Liver | CT scan slice

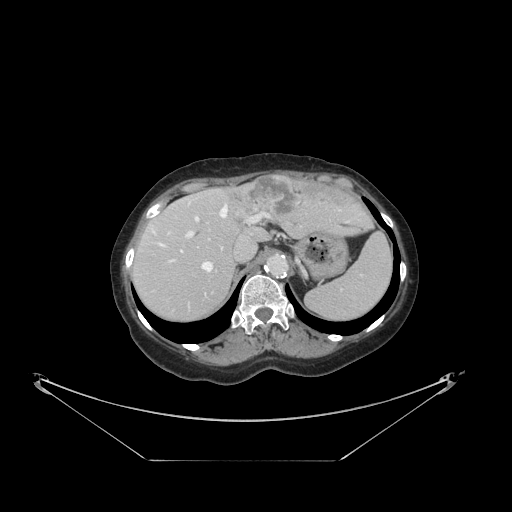 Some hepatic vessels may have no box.
{"hepatic_vessel": ["<box>180,250,182,251</box>", "<box>157,243,164,246</box>", "<box>194,216,198,221</box>", "<box>219,205,226,217</box>", "<box>235,244,255,259</box>", "<box>202,261,212,271</box>", "<box>151,226,154,232</box>", "<box>185,231,193,237</box>"], "liver_tumor": ["<box>225,175,299,225</box>"]}